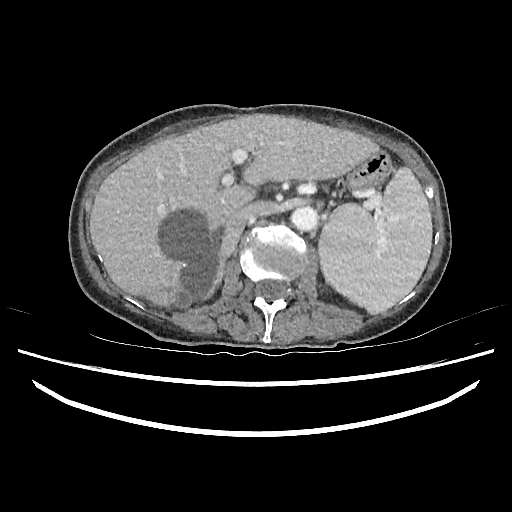 CT slice

Annotated regions:
- liver: [90,116,374,305], [191,262,220,303]
- liver lesion: [160,211,222,304]